CT, Field of view 398x398 mm, Slice 38/91 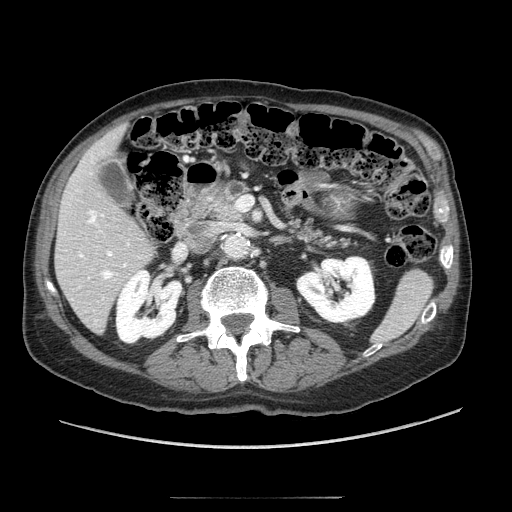

{
  "pancreas": [
    "215,183,246,221",
    "284,210,351,250"
  ]
}